Brain | Slice index 81 | Image width 240 mm
FLAIR MR image.
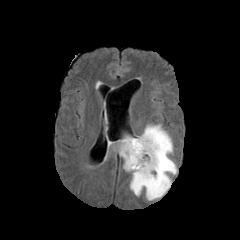
T1-weighted MR.
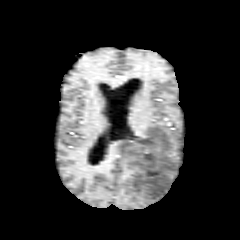
Post-contrast T1-weighted MRI.
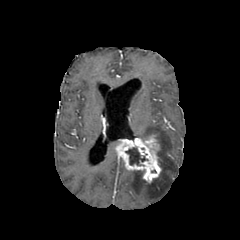
T2-weighted magnetic resonance.
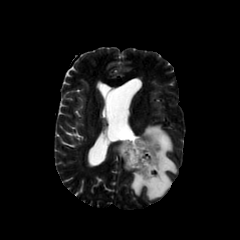
The edema appears at (left=130, top=124, right=177, bottom=201). 2 non-enhancing tumor core regions are bounded by (left=137, top=171, right=158, bottom=185), (left=126, top=148, right=145, bottom=164). The enhancing tumor is bounded by (left=116, top=134, right=161, bottom=182).